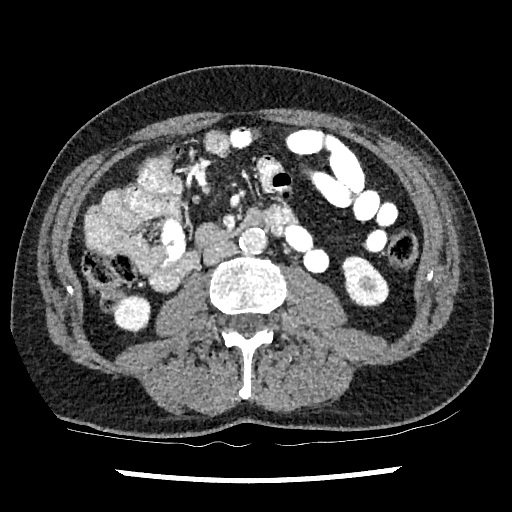

CT image
kidney: x1=115, y1=297, x2=149, y2=329; x1=343, y1=258, x2=387, y2=304